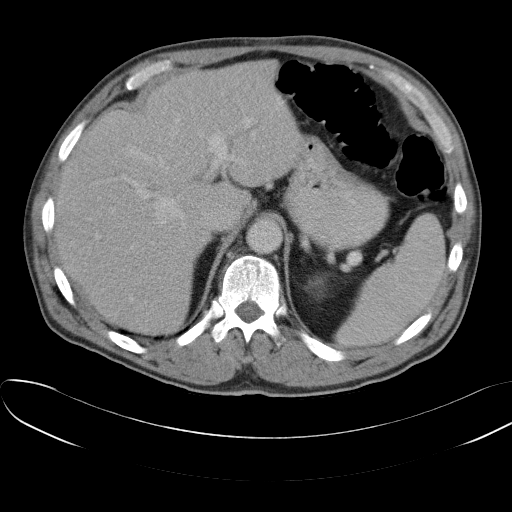
512x512, CT image, Abdomen

The spleen is located at rect(339, 216, 446, 344).